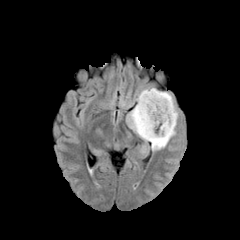
FLAIR MRI.
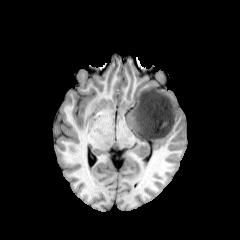
T1-weighted MRI.
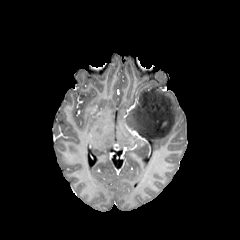
Post-contrast T1-weighted MR of the same slice.
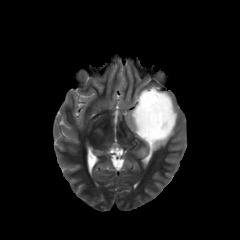
Same slice, T2-weighted MRI.
Head, Image size 240x240
Edema = [125, 104, 136, 127], [119, 85, 179, 154].
Non-enhancing tumor core = [131, 89, 175, 145].